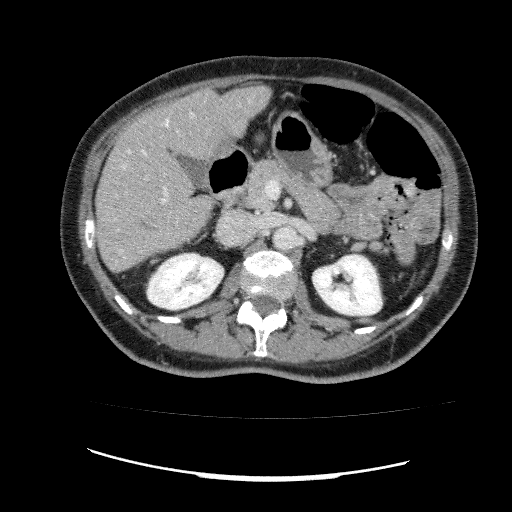 CT image. {
  "kidney": [
    "bbox(313, 255, 381, 315)",
    "bbox(147, 254, 222, 309)"
  ],
  "liver": [
    "bbox(95, 86, 272, 271)"
  ],
  "hepatic_lesion": [
    "bbox(141, 221, 156, 232)"
  ]
}